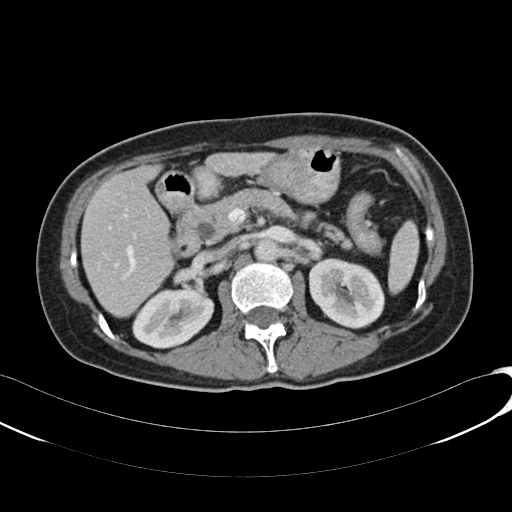
CT. 512x512. Annotated regions:
* liver: x1=81, y1=164, x2=174, y2=315; x1=207, y1=153, x2=272, y2=175
* kidney: x1=310, y1=260, x2=383, y2=327; x1=133, y1=290, x2=212, y2=347